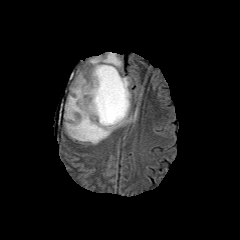
FLAIR MR.
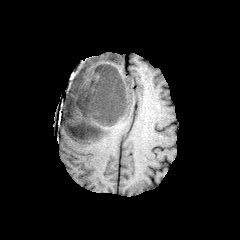
T1-weighted MR.
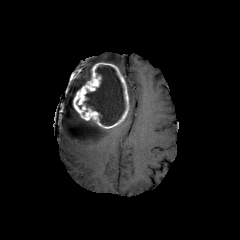
Post-contrast T1-weighted MR image.
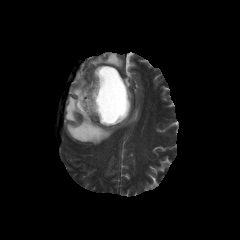
T2-weighted MR.
240x240 px
Non-enhancing tumor core at box(86, 66, 125, 125).
Edema at box(64, 52, 139, 144).
Enhancing tumor at box(74, 68, 82, 79); box(72, 62, 129, 128).